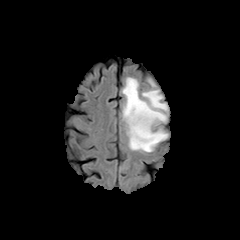
FLAIR magnetic resonance.
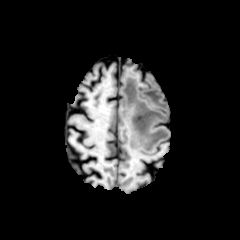
Same slice, T1-weighted MRI.
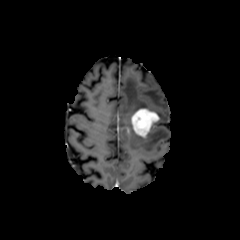
Post-contrast T1-weighted magnetic resonance.
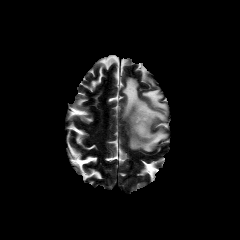
T2-weighted MR image.
Head
The edema is at left=122, top=77, right=168, bottom=152. The enhancing tumor is at left=131, top=108, right=159, bottom=138.